Image size 320x320; MRI slice 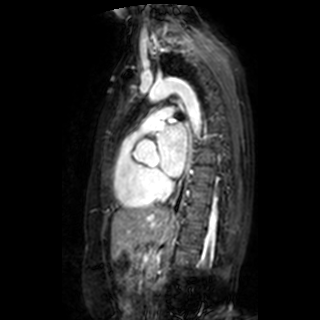

The left atrium appears at region(158, 125, 185, 176).